CT scan slice | Field of view 403x403 mm | Abdomen
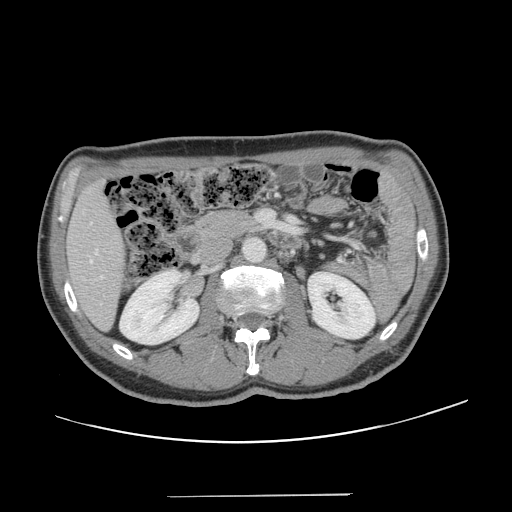 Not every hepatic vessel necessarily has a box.
Segmented structures:
- hepatic vessel: [x1=95, y1=250, x2=97, y2=254], [x1=90, y1=260, x2=92, y2=262], [x1=90, y1=222, x2=91, y2=223]